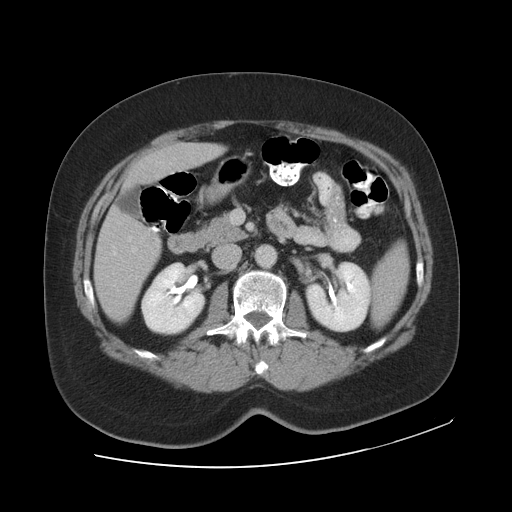
CT slice

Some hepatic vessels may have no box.
hepatic_vessel:
  - region(112, 245, 116, 254)
  - region(128, 236, 132, 241)
  - region(132, 247, 136, 251)
  - region(114, 285, 115, 286)